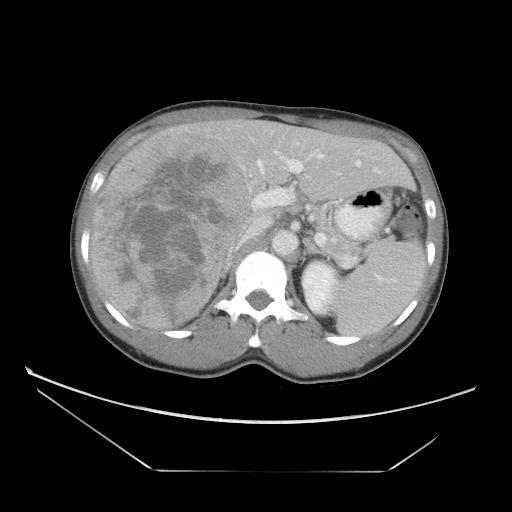

CT. 512x512.
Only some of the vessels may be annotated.
Hepatic vessel — (253, 195, 261, 206), (273, 149, 302, 171), (318, 154, 322, 157).
Liver tumor — (89, 128, 258, 329).